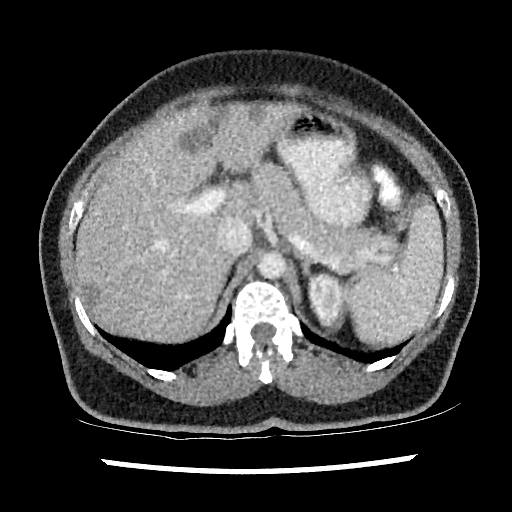
Computed tomography. 512x512 px.
Segmented structures:
- liver: box(76, 100, 297, 339)
- kidney: box(310, 275, 341, 322); box(349, 296, 359, 307)
- focal liver lesion: box(83, 282, 98, 306); box(249, 105, 265, 121); box(213, 107, 230, 120); box(180, 126, 206, 149)